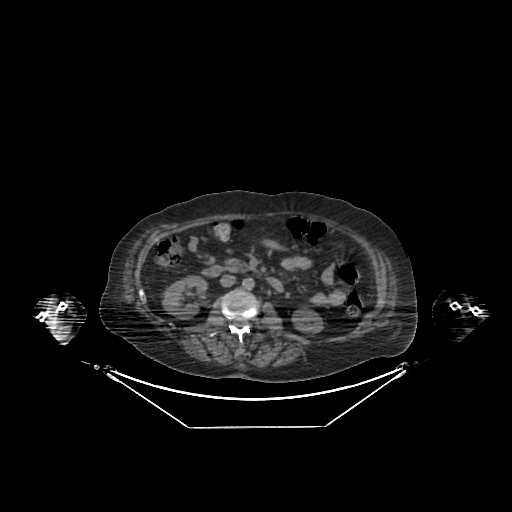 CT; Liver

Kidney = x1=292, y1=307, x2=323, y2=333; x1=162, y1=276, x2=207, y2=319.
Liver = x1=266, y1=237, x2=285, y2=245.